FLAIR magnetic resonance.
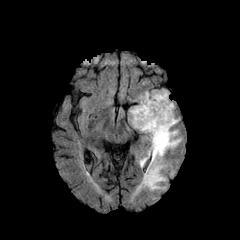
T1-weighted MRI.
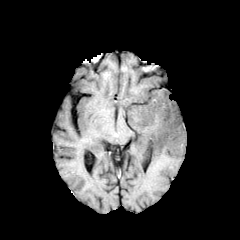
Post-contrast T1-weighted magnetic resonance.
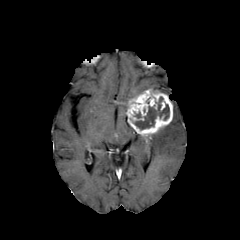
T2-weighted MRI.
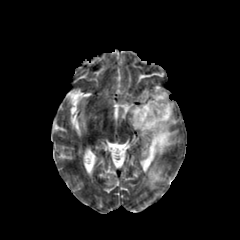
2 non-enhancing tumor core regions appear at (left=134, top=107, right=157, bottom=129), (left=159, top=104, right=169, bottom=119). The edema is at (left=139, top=115, right=181, bottom=188). The enhancing tumor appears at (left=126, top=89, right=173, bottom=138).